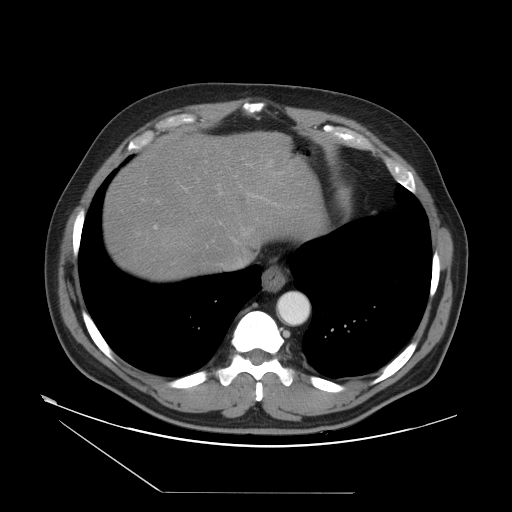
CT image; Abdomen
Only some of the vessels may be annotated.
Findings:
- hepatic vessel: <box>233,240,237,243</box>, <box>183,188,186,190</box>, <box>247,195,262,198</box>, <box>263,199,276,206</box>, <box>241,229,249,235</box>, <box>217,185,220,194</box>, <box>248,164,251,166</box>, <box>153,226,156,229</box>
- liver tumor: <box>235,194,249,209</box>